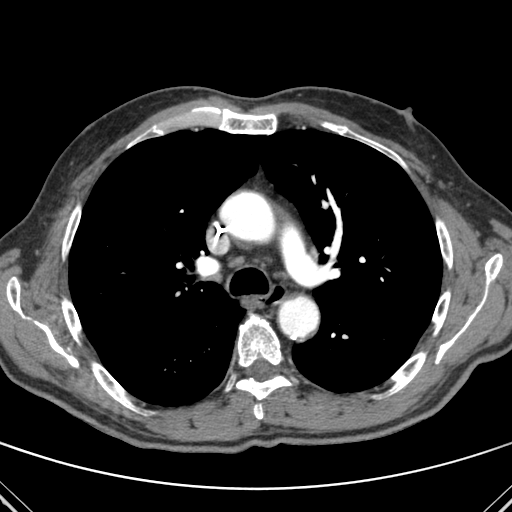 Thorax; CT image
The lung appears at [x1=69, y1=129, x2=442, y2=406]. 15 bone regions are located at [x1=226, y1=375, x2=295, y2=418], [x1=436, y1=219, x2=452, y2=268], [x1=195, y1=107, x2=276, y2=134], [x1=358, y1=136, x2=405, y2=166], [x1=62, y1=205, x2=80, y2=257], [x1=389, y1=352, x2=426, y2=394], [x1=34, y1=320, x2=78, y2=367], [x1=62, y1=298, x2=80, y2=343], [x1=127, y1=125, x2=162, y2=147], [x1=237, y1=314, x2=282, y2=366], [x1=92, y1=362, x2=136, y2=411], [x1=323, y1=123, x2=350, y2=134], [x1=6, y1=277, x2=25, y2=318], [x1=432, y1=291, x2=450, y2=335], [x1=435, y1=254, x2=502, y2=363].